FLAIR magnetic resonance.
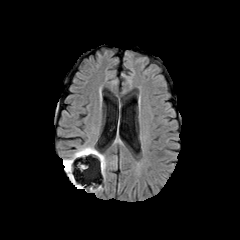
T1-weighted MRI.
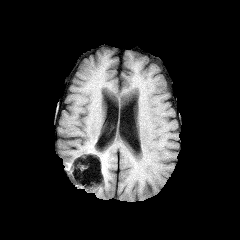
Post-contrast T1-weighted MR image.
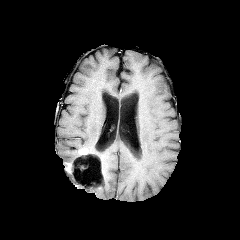
T2-weighted MRI.
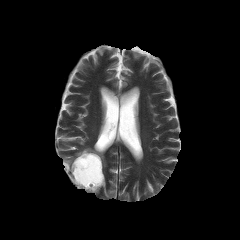
240x240
• non-enhancing tumor core: x1=74, y1=150, x2=101, y2=177
• edema: x1=66, y1=172, x2=77, y2=181; x1=64, y1=149, x2=78, y2=171; x1=100, y1=159, x2=105, y2=173
• enhancing tumor: x1=78, y1=149, x2=94, y2=155